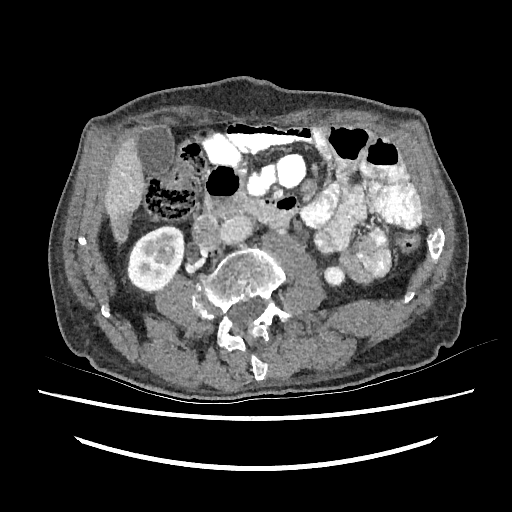 CT image. kidney: 325:268:343:284, 128:227:183:290 | liver lesion: 115:210:130:239 | liver: 105:139:144:233